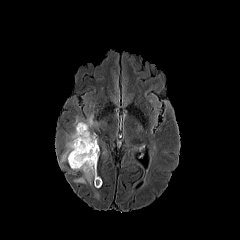
FLAIR MR.
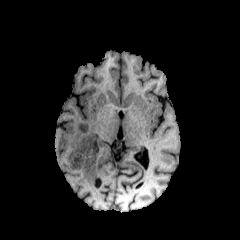
Same slice, T1-weighted MR image.
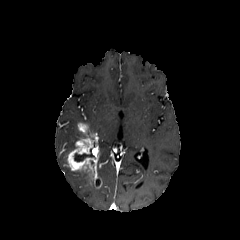
Post-contrast T1-weighted MR image.
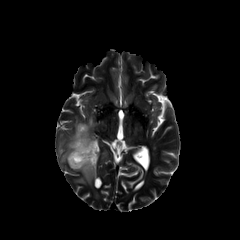
T2-weighted MR image.
240x240
Edema = bbox=[60, 102, 98, 164]; bbox=[74, 171, 89, 185].
Non-enhancing tumor core = bbox=[74, 149, 94, 161].
Enhancing tumor = bbox=[67, 122, 102, 188].